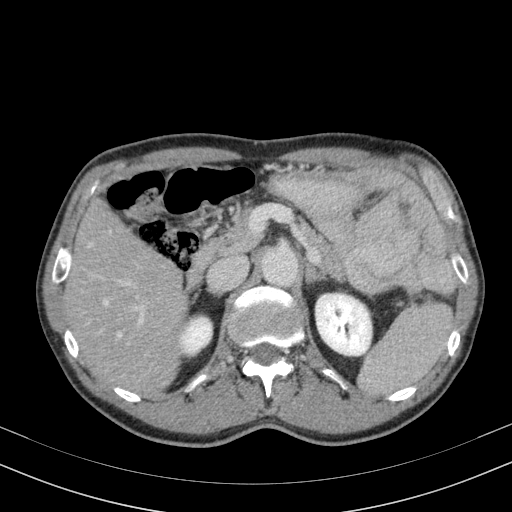 Image size 512x512. CT image.

liver:
  - 65:197:188:394
kidney:
  - 316:294:370:354
  - 181:318:210:351